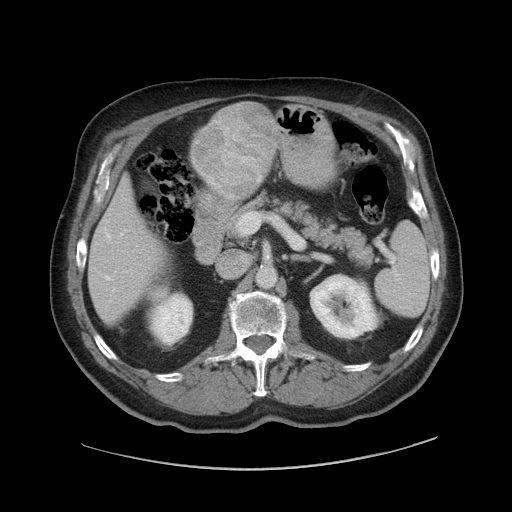
CT scan slice
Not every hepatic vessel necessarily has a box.
Liver tumor: bounding box [192, 103, 276, 200].
Hepatic vessel: bounding box [105, 275, 109, 280], [105, 231, 109, 237].